Computed tomography. 512x512. Slice 34 of 89. Field of view 371 mm wide, 2.50 mm slice spacing. 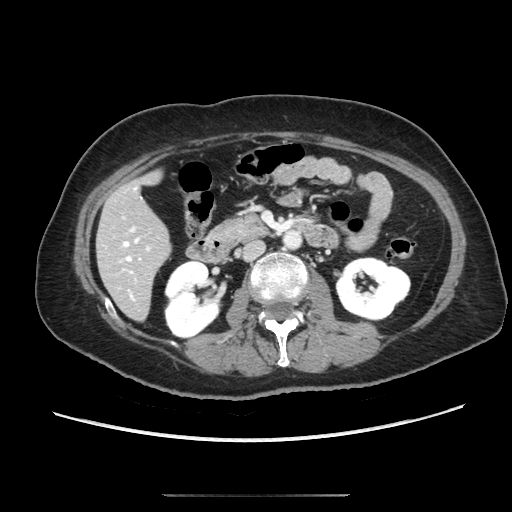 The pancreas is at <box>215,215,267,243</box>.